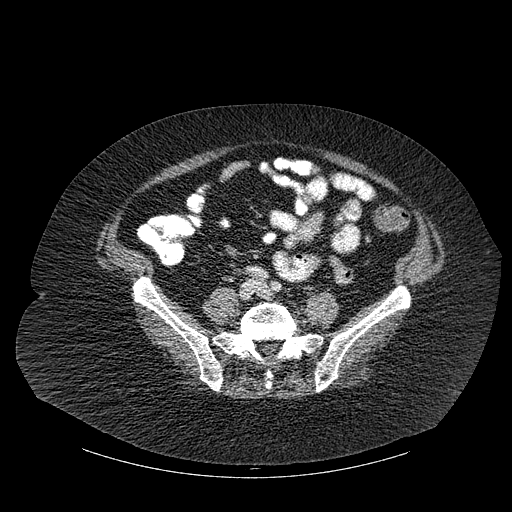
CT slice. bone: bbox(212, 303, 322, 363); bbox(266, 370, 272, 388); bbox(133, 277, 222, 390); bbox(315, 286, 410, 391)